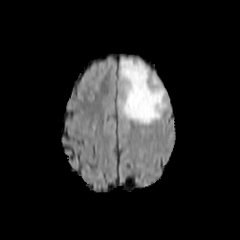
FLAIR MR image.
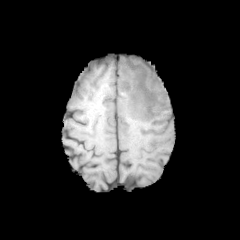
T1-weighted MRI.
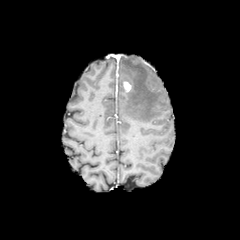
Same slice, post-contrast T1-weighted MR image.
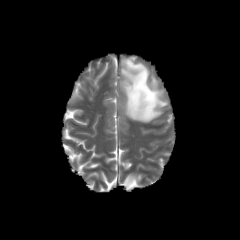
T2-weighted MR image.
240x240 px; Head
The edema is located at box=[119, 59, 166, 124]. The enhancing tumor is located at box=[123, 80, 131, 91].